Head
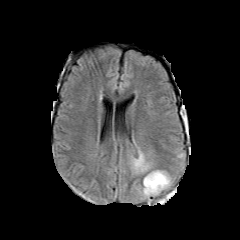
FLAIR magnetic resonance.
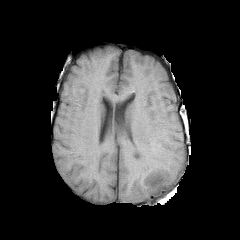
Same slice, T1-weighted MRI.
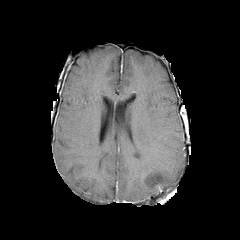
Same slice, post-contrast T1-weighted MR.
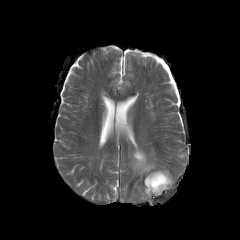
Same slice, T2-weighted MRI.
<segmentation>
  <edema>131 148 173 199</edema>
</segmentation>